240x240; Head
FLAIR MR image.
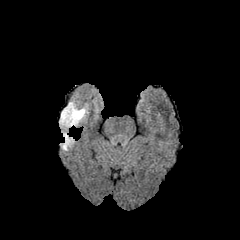
T1-weighted MR image.
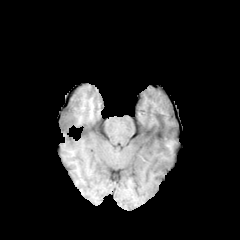
Post-contrast T1-weighted MR.
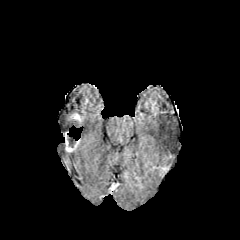
T2-weighted MR image.
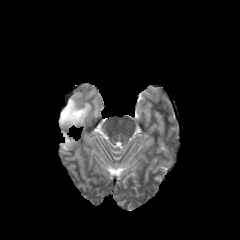
Enhancing tumor at <box>65,132,79,151</box>, <box>67,114,82,121</box>.
Edema at <box>69,98,89,121</box>, <box>59,107,80,129</box>.
Non-enhancing tumor core at <box>67,135,76,147</box>, <box>62,102,80,125</box>.